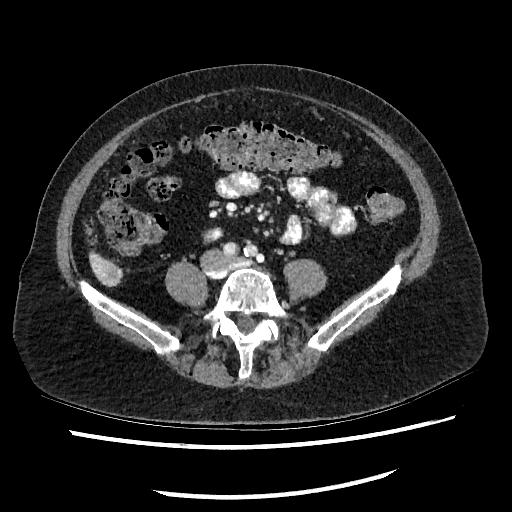

CT slice, Liver
hepatic_lesion:
  - rect(107, 266, 119, 279)
liver:
  - rect(90, 254, 121, 284)